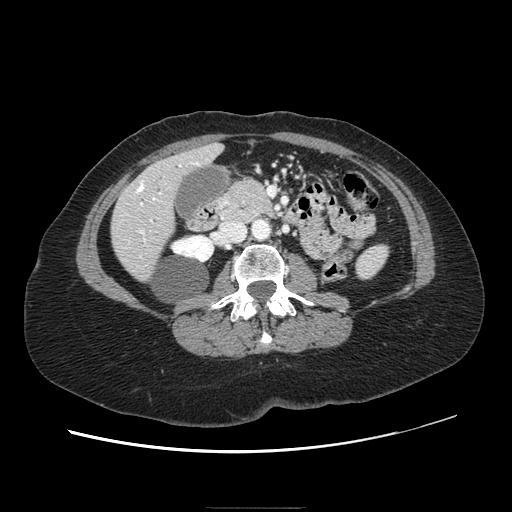
512x512 px; CT image

Pancreas — 219,180,273,223.